CT scan slice, Slice index 156, Pelvis 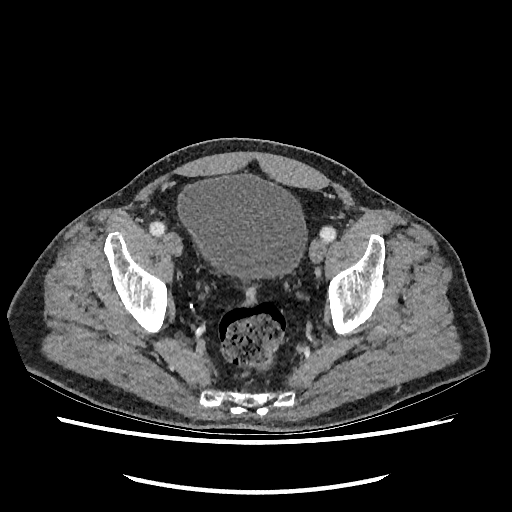 urinary_bladder:
  - {"x1": 178, "y1": 173, "x2": 307, "y2": 280}